MR image; Hippocampus

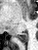
<segmentation>
  <posterior_hippocampus>x1=15 y1=33 x2=27 y2=43</posterior_hippocampus>
</segmentation>